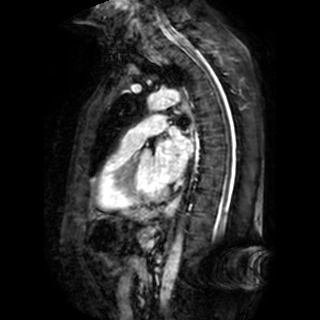

MRI. Cardiac. {
  "left_atrium": [
    "left=155, top=126, right=192, bottom=182"
  ]
}